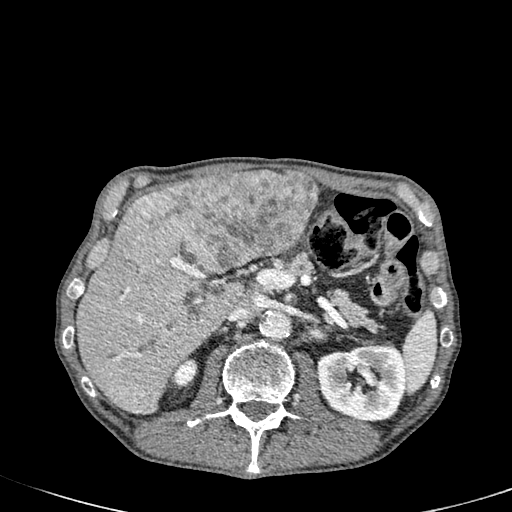

CT. Abdomen. {
  "kidney": [
    "rect(318, 346, 406, 420)",
    "rect(174, 361, 195, 384)"
  ],
  "liver": [
    "rect(77, 181, 244, 413)"
  ],
  "focal_liver_lesion": [
    "rect(172, 170, 316, 271)"
  ]
}